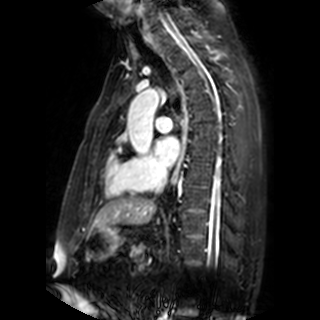

Heart, MRI slice

<segmentation>
  <left_atrium>x1=155 y1=136 x2=178 y2=166</left_atrium>
</segmentation>